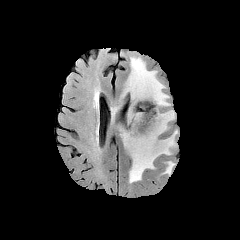
FLAIR MR.
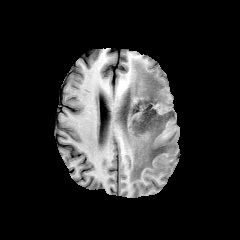
Same slice, T1-weighted magnetic resonance.
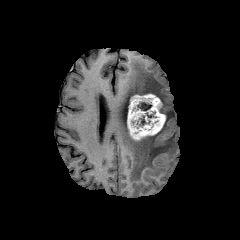
Same slice, post-contrast T1-weighted MR.
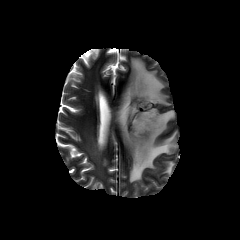
T2-weighted MRI of the same slice.
The enhancing tumor is at [128, 94, 165, 139]. 2 edema regions are located at [162, 160, 175, 175], [122, 58, 177, 183]. 3 non-enhancing tumor core regions are located at [133, 100, 156, 128], [134, 86, 159, 98], [149, 144, 169, 159].